FLAIR MR image.
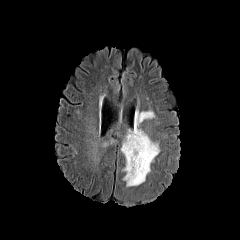
T1-weighted MR.
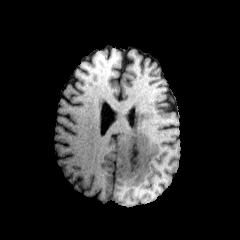
Post-contrast T1-weighted MR.
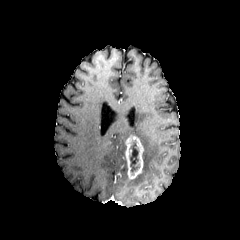
T2-weighted MR image.
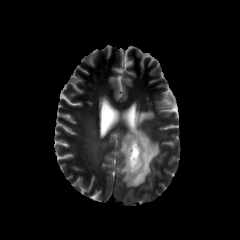
non-enhancing_tumor_core:
  - [129, 142, 138, 171]
edema:
  - [121, 107, 159, 187]
enhancing_tumor:
  - [125, 135, 143, 180]